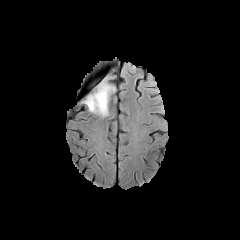
FLAIR MRI.
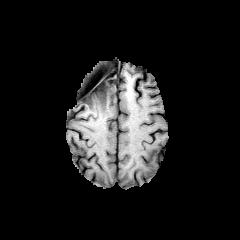
Same slice, T1-weighted magnetic resonance.
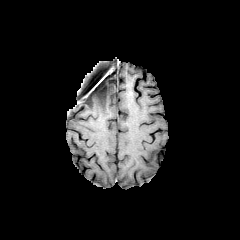
Post-contrast T1-weighted MR image.
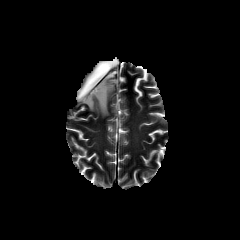
Same slice, T2-weighted MRI.
Non-enhancing tumor core at bbox(92, 105, 108, 112); bbox(82, 77, 109, 103).
Edema at bbox(85, 79, 115, 116).